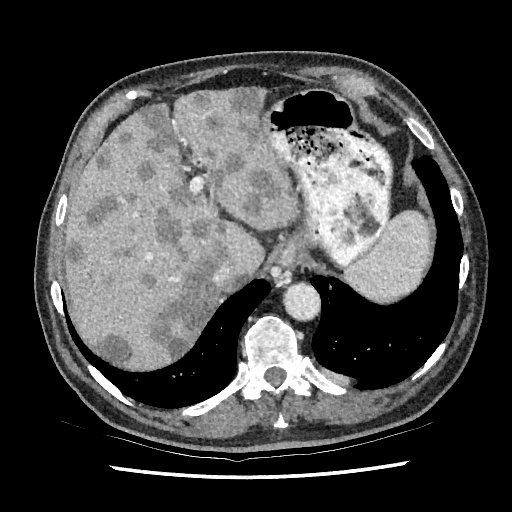

Computed tomography

Largest 15 of 16 focal liver lesion regions — 152, 207, 229, 357; 96, 148, 111, 169; 95, 335, 131, 363; 168, 184, 190, 206; 243, 168, 284, 218; 140, 272, 154, 285; 84, 197, 124, 226; 203, 113, 224, 134; 208, 152, 244, 190; 137, 161, 154, 182; 120, 132, 133, 142; 66, 239, 83, 265; 138, 104, 178, 152; 231, 88, 264, 145; 190, 92, 210, 110.
Liver — 222, 221, 263, 281; 65, 88, 297, 368.